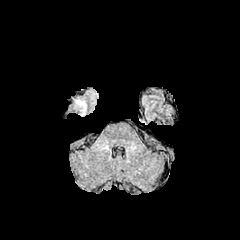
FLAIR MR image.
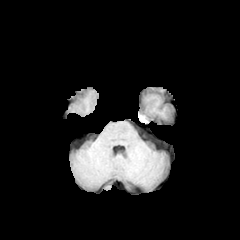
T1-weighted MR.
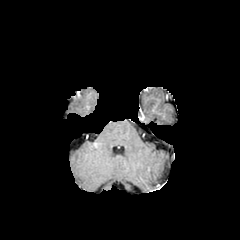
Post-contrast T1-weighted MR.
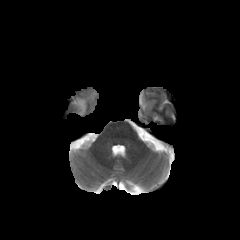
T2-weighted magnetic resonance.
<segmentation>
  <edema>75:99:86:110</edema>
</segmentation>